Head; Image size 240x240; Field of view 240x240 mm
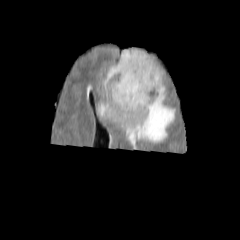
FLAIR MRI.
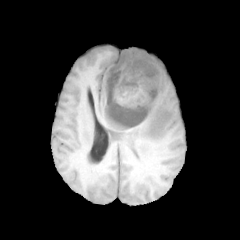
T1-weighted MRI.
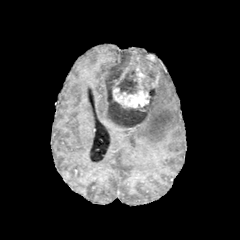
Post-contrast T1-weighted magnetic resonance.
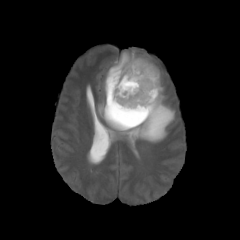
T2-weighted MRI.
Non-enhancing tumor core = (104, 50, 161, 128).
Enhancing tumor = (151, 78, 158, 88), (112, 63, 150, 108).
Edema = (99, 78, 176, 151), (109, 63, 125, 70), (128, 49, 149, 56).